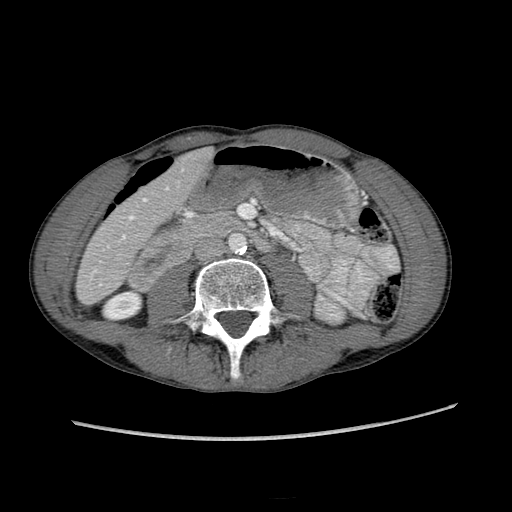 Abdomen, CT scan slice

kidney:
  - l=328, t=292, r=347, b=303
  - l=105, t=293, r=139, b=318
liver:
  - l=80, t=147, r=209, b=298